Image size 240x240; Head
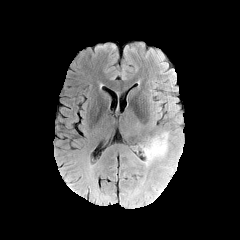
FLAIR MR.
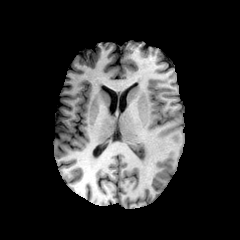
T1-weighted magnetic resonance.
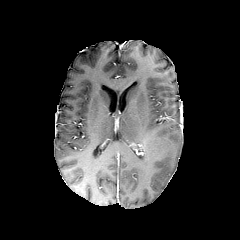
Post-contrast T1-weighted MRI of the same slice.
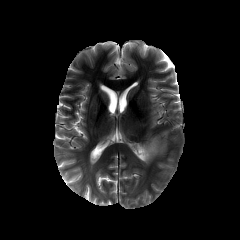
T2-weighted MR of the same slice.
- edema: (left=141, top=132, right=168, bottom=166)